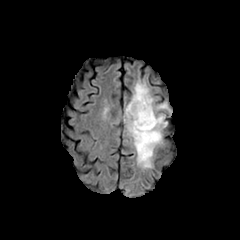
FLAIR MR image.
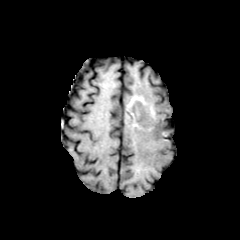
T1-weighted MR image.
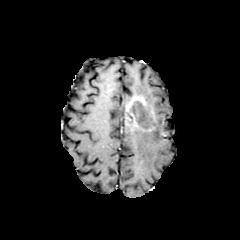
Post-contrast T1-weighted magnetic resonance of the same slice.
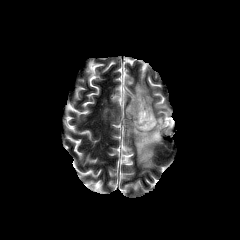
T2-weighted MR image.
240x240.
Edema = (124,81,170,168).
Enhancing tumor = (134,96,145,105).
Non-enhancing tumor core = (154,117,164,131), (126,97,155,129).